CT image; Slice index 555; Abdomen

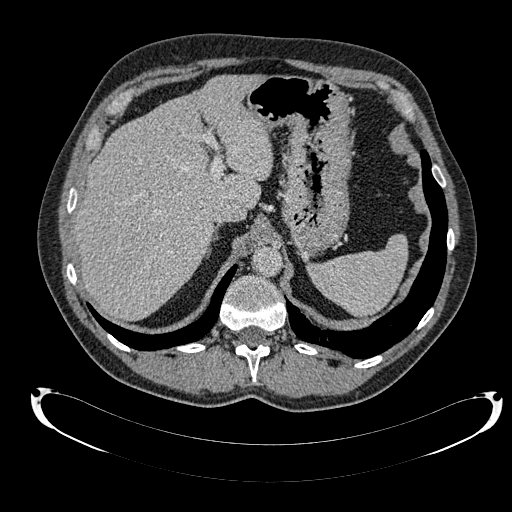 {"liver": ["(left=75, top=75, right=272, bottom=318)"]}